Slice 22 of 33; MRI slice; Medial temporal lobe 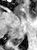

The posterior hippocampus is at (x1=13, y1=37, x2=22, y2=44).